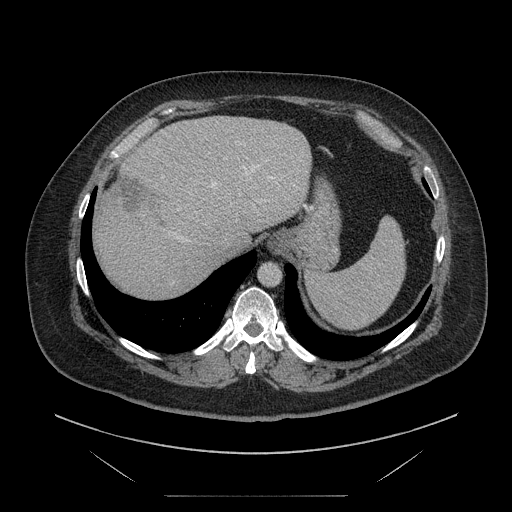
Abdomen; CT scan slice
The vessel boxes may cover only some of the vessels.
2 hepatic vessel regions appear at box(169, 230, 190, 242); box(243, 159, 265, 180). The liver tumor is at box(113, 175, 153, 215).